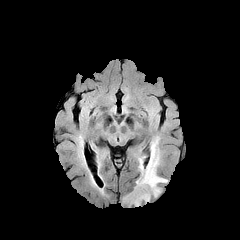
FLAIR MR image.
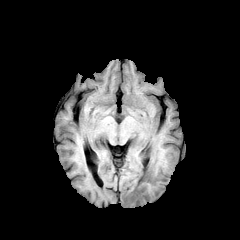
T1-weighted MR of the same slice.
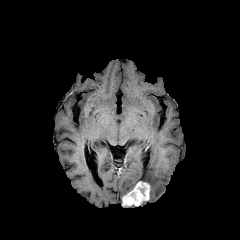
Post-contrast T1-weighted MR.
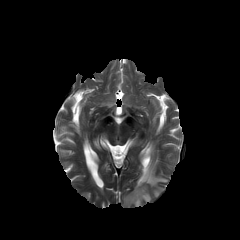
T2-weighted MRI of the same slice.
Head
The enhancing tumor is located at (122, 181, 149, 206). The edema is at (136, 138, 167, 198).